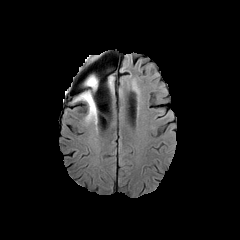
FLAIR magnetic resonance.
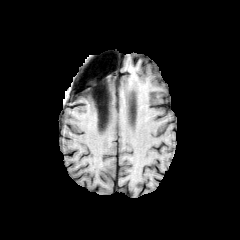
Same slice, T1-weighted MR image.
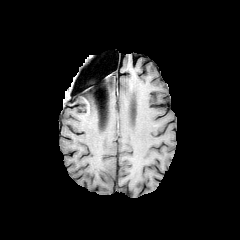
Same slice, post-contrast T1-weighted MRI.
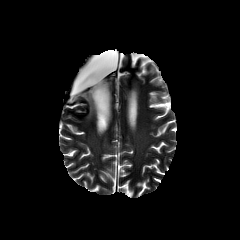
T2-weighted MRI.
Head. Image size 240x240.
Edema: 73,74,100,121.